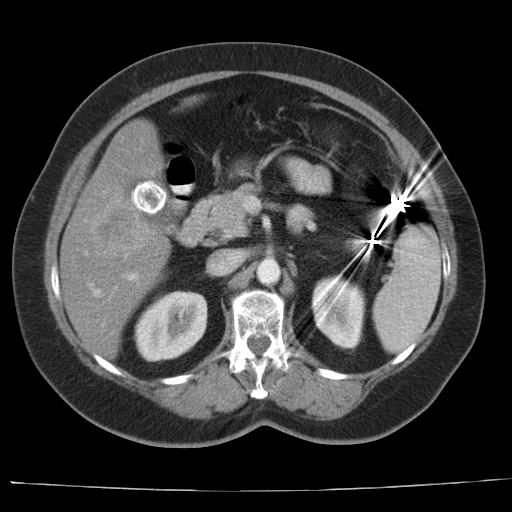

Liver. Computed tomography. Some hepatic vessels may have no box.
Liver tumor: (x1=90, y1=189, x2=154, y2=250).
Hepatic vessel: (x1=90, y1=286, x2=99, y2=296), (x1=128, y1=274, x2=135, y2=279).